Image width 335 mm, Slice 332 of 565, Computed tomography 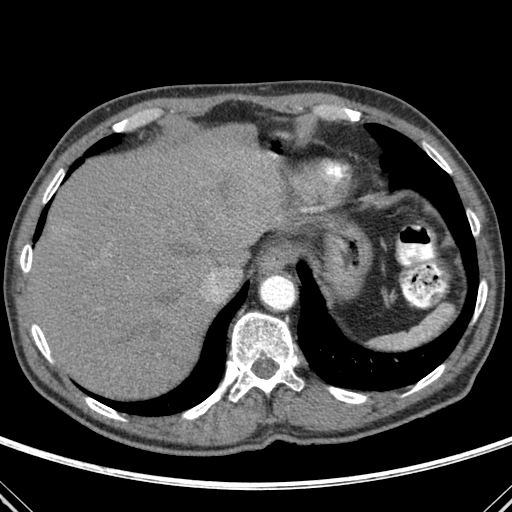

Annotated regions:
- lung: bbox=[65, 134, 121, 179]; bbox=[36, 201, 51, 239]; bbox=[79, 282, 248, 415]; bbox=[297, 123, 476, 390]
- bone: bbox=[424, 144, 451, 173]; bbox=[43, 169, 64, 202]; bbox=[182, 312, 302, 419]; bbox=[31, 324, 51, 361]; bbox=[20, 244, 32, 272]; bbox=[407, 365, 444, 393]; bbox=[474, 281, 487, 319]; bbox=[467, 210, 479, 235]; bbox=[85, 397, 124, 420]; bbox=[328, 387, 366, 403]
- liver: bbox=[30, 124, 283, 399]